FLAIR MRI.
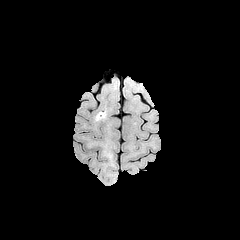
T1-weighted MR image.
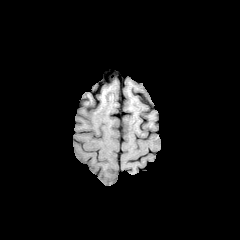
Post-contrast T1-weighted MRI.
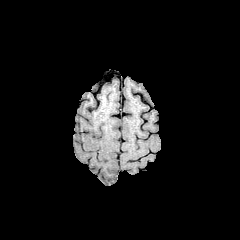
T2-weighted MRI.
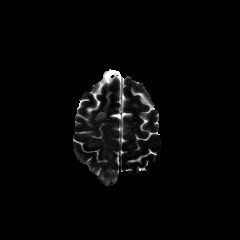
Brain
edema:
  - <bbox>97, 112, 104, 119</bbox>